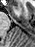 MR
Segmented structures:
• anterior hippocampus: [x1=15, y1=6, x2=16, y2=8]